CT, Lower abdomen 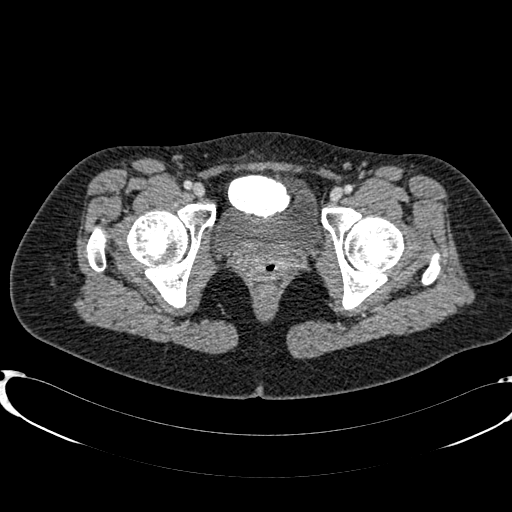 urinary bladder: (x1=216, y1=188, x2=322, y2=256)